FLAIR MR image.
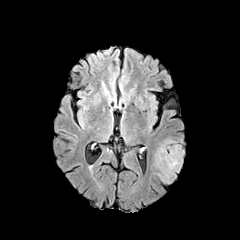
T1-weighted MR.
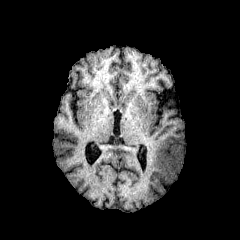
Post-contrast T1-weighted MR.
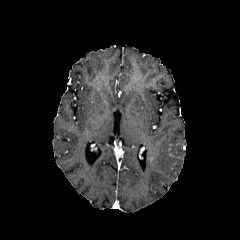
T2-weighted MRI.
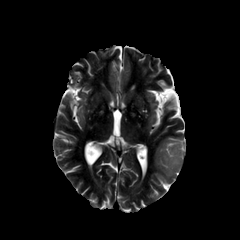
Head
The non-enhancing tumor core appears at <bbox>161, 141, 184, 175</bbox>. The edema is at <bbox>151, 137, 176, 184</bbox>.